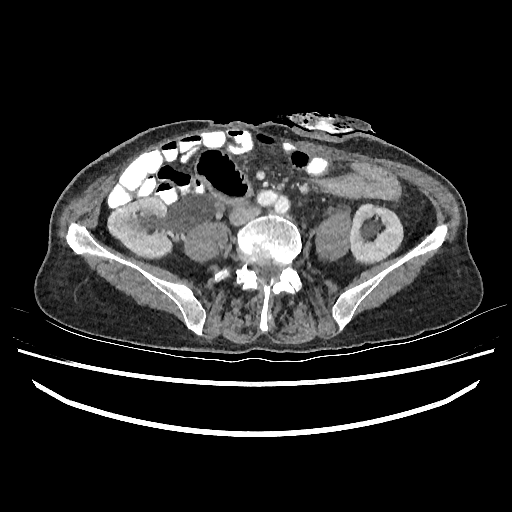
Abdomen. CT.
{
  "kidney": [
    "<bbox>350, 204, 402, 261</bbox>",
    "<bbox>108, 197, 171, 257</bbox>"
  ]
}